Slice 125 of 155
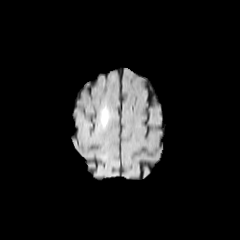
FLAIR MRI.
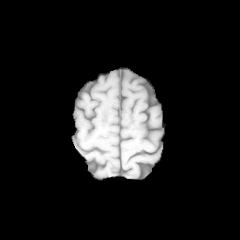
T1-weighted magnetic resonance.
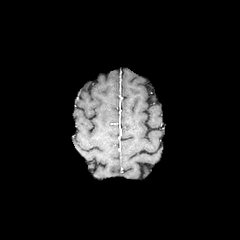
Post-contrast T1-weighted magnetic resonance.
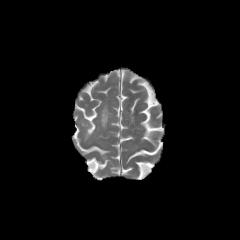
T2-weighted MRI of the same slice.
Edema: x1=101 y1=108 x2=108 y2=127.